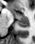 MR | 35x44 | Hippocampus
{
  "anterior_hippocampus": [
    "box=[11, 11, 27, 18]"
  ],
  "posterior_hippocampus": [
    "box=[17, 19, 28, 27]"
  ]
}